Computed tomography; 512x512 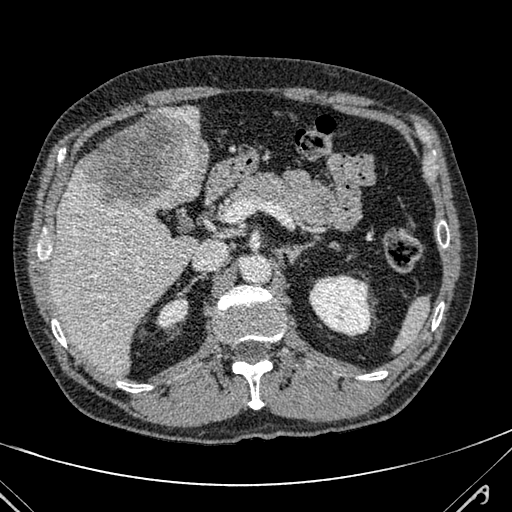 The focal liver lesion is bounded by (78,109,207,205). 2 liver regions appear at (167,106,199,134), (51,161,202,373).